Brain
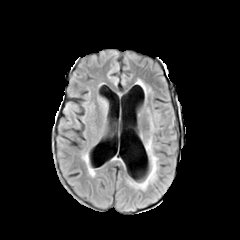
FLAIR magnetic resonance.
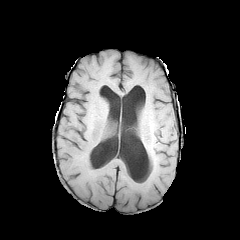
T1-weighted MR of the same slice.
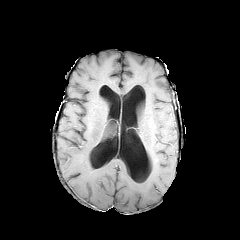
Same slice, post-contrast T1-weighted MR image.
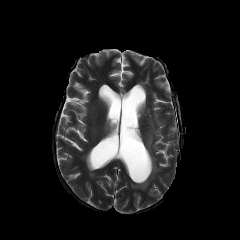
Same slice, T2-weighted MR image.
Edema — (131,140,157,189).